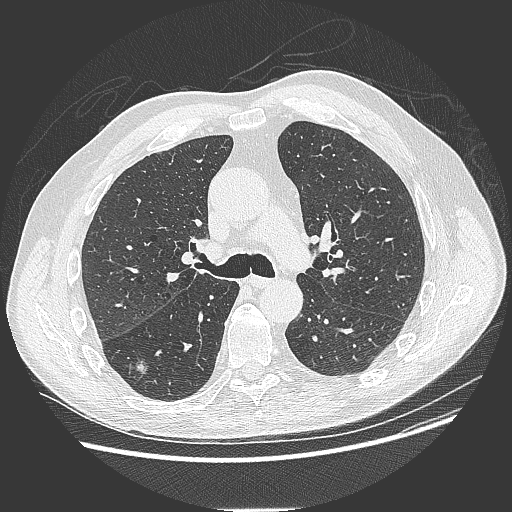

CT | Image size 512x512
Lung tumor: (x1=135, y1=361, x2=148, y2=374).